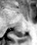

37x45 | Medial temporal lobe | Magnetic resonance
Posterior hippocampus at box=[14, 30, 24, 37].